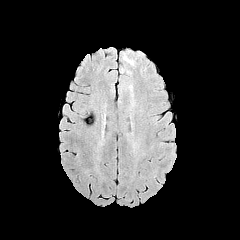
FLAIR magnetic resonance.
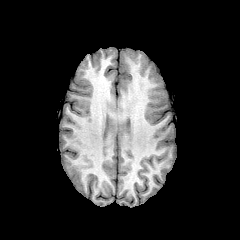
T1-weighted magnetic resonance.
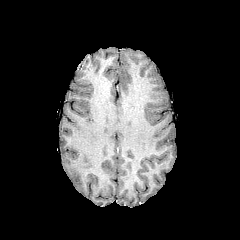
Post-contrast T1-weighted MR.
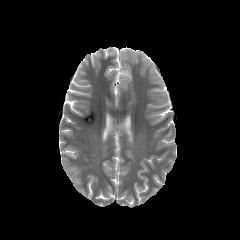
T2-weighted MR of the same slice.
Head | 240x240 px
{
  "edema": [
    {"x1": 120, "y1": 67, "x2": 130, "y2": 77},
    {"x1": 120, "y1": 49, "x2": 141, "y2": 63}
  ]
}